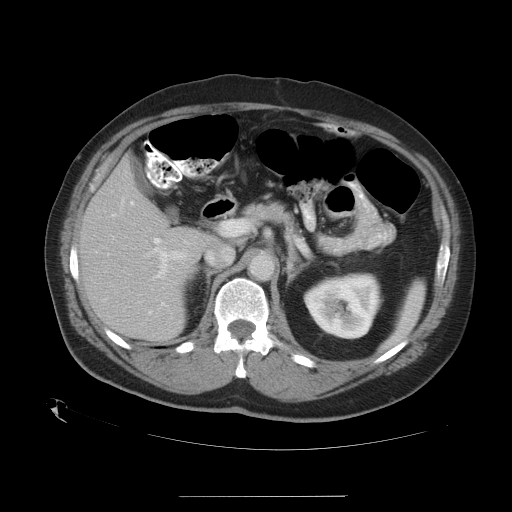
CT scan slice. Liver.
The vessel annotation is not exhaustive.
Hepatic vessel: bounding box box(160, 239, 160, 242); box(153, 250, 156, 251); box(160, 251, 165, 263); box(158, 265, 159, 268); box(176, 250, 190, 259); box(183, 240, 185, 242); box(130, 201, 133, 204); box(153, 276, 157, 279); box(164, 246, 165, 251); box(162, 271, 173, 282); box(169, 259, 174, 259).